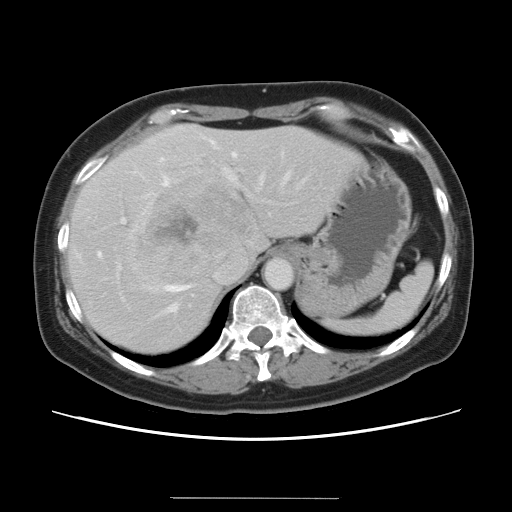
CT image.
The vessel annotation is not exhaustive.
• liver tumor: 137:174:251:273
• hepatic vessel (principal 15 of 20): 163:176:168:185, 211:141:216:148, 165:286:186:291, 232:153:235:157, 117:266:120:270, 121:219:125:223, 283:173:289:182, 299:180:303:187, 131:227:136:232, 76:254:79:258, 130:235:135:239, 164:304:177:313, 97:252:100:256, 223:168:237:184, 259:176:263:183